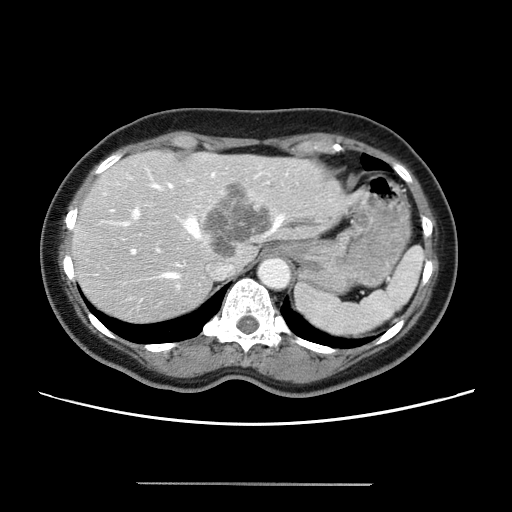 CT; Liver
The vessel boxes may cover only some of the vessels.
Segmented structures:
- hepatic vessel: bbox(132, 250, 134, 253); bbox(124, 222, 127, 224); bbox(133, 209, 138, 217); bbox(273, 217, 281, 228); bbox(153, 185, 158, 187); bbox(184, 218, 199, 236); bbox(164, 273, 176, 277)
- liver tumor: bbox(206, 185, 270, 257)